MRI slice | Medial temporal lobe
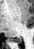

The posterior hippocampus is located at 10,37,21,42.